FLAIR magnetic resonance.
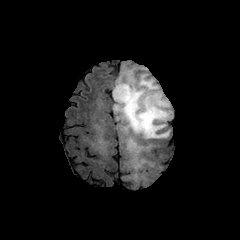
T1-weighted magnetic resonance.
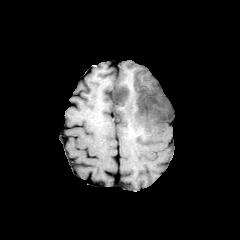
Post-contrast T1-weighted MRI.
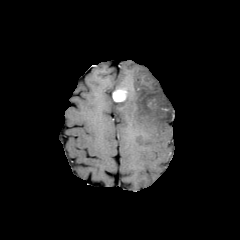
T2-weighted MR.
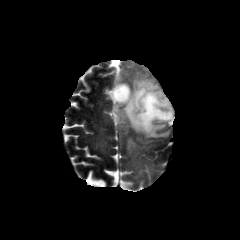
{
  "edema": [
    "bbox(112, 66, 173, 151)"
  ],
  "non-enhancing_tumor_core": [
    "bbox(119, 78, 171, 119)",
    "bbox(114, 101, 123, 121)"
  ],
  "enhancing_tumor": [
    "bbox(112, 86, 127, 101)"
  ]
}